Slice 638/685, Image size 512x512, Brain, CT image

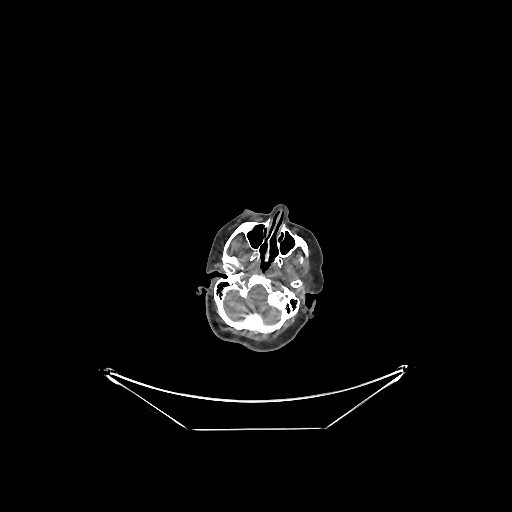

Brain at {"x1": 223, "y1": 284, "x2": 280, "y2": 324}.